Slice 302 of 461. CT image.
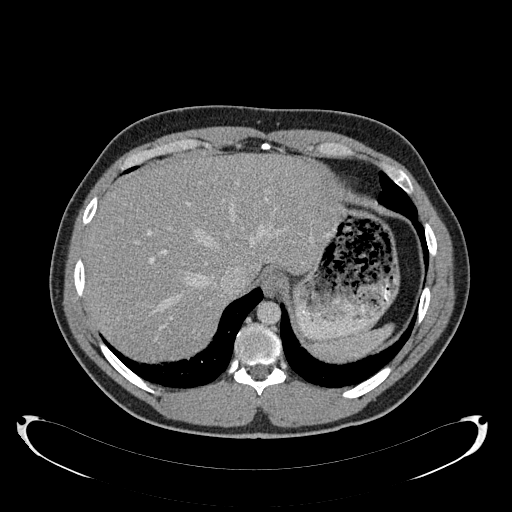 Liver: {"x1": 82, "y1": 154, "x2": 341, "y2": 359}.